Brain
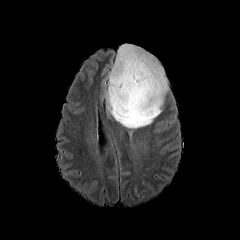
FLAIR MR.
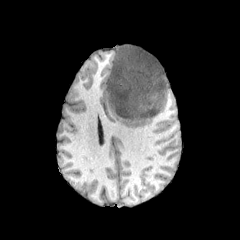
T1-weighted MR image of the same slice.
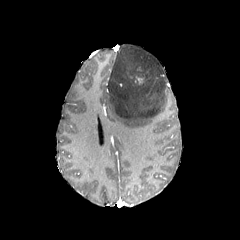
Post-contrast T1-weighted magnetic resonance.
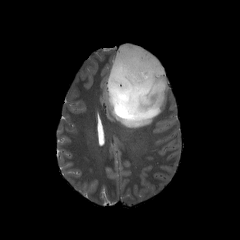
Same slice, T2-weighted MRI.
The edema lies within (left=107, top=44, right=169, bottom=129). The enhancing tumor lies within (left=134, top=75, right=144, bottom=86).